Magnetic resonance, Field of view 400x400 mm, Slice 62/120, 320x320
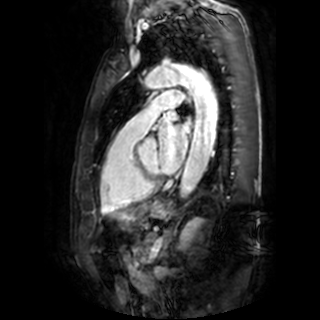 Left atrium = 158, 119, 189, 172; 167, 110, 178, 120.